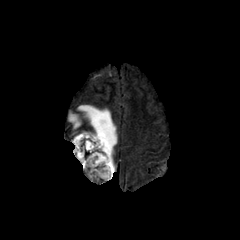
FLAIR magnetic resonance.
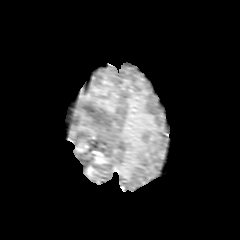
T1-weighted MR of the same slice.
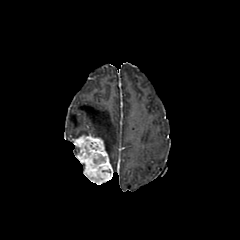
Post-contrast T1-weighted MR.
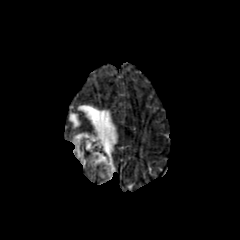
T2-weighted magnetic resonance.
Enhancing tumor: bounding box 71,133,113,184.
Edema: bounding box 69,113,80,128; 78,105,117,171.